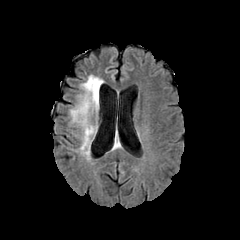
FLAIR MR image.
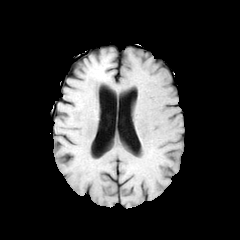
T1-weighted MR image.
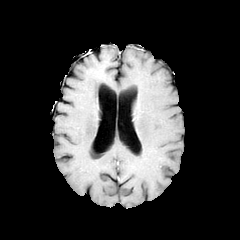
Post-contrast T1-weighted MRI.
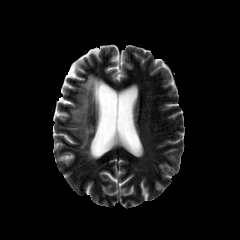
T2-weighted magnetic resonance.
Findings:
• edema: (70,74,103,159)